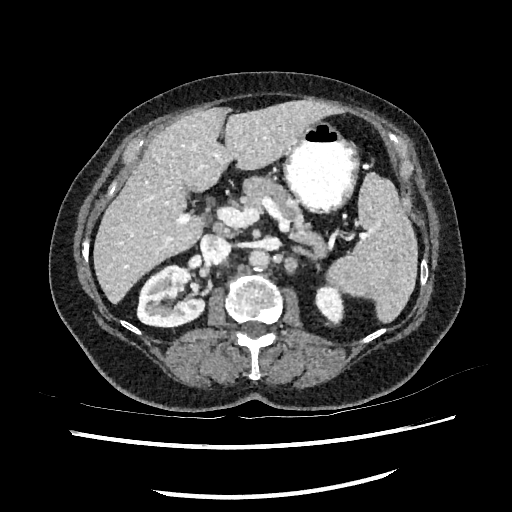 CT slice
2 kidney regions are bounded by box(317, 287, 341, 321); box(138, 266, 204, 326). The liver appears at box(94, 100, 339, 303).